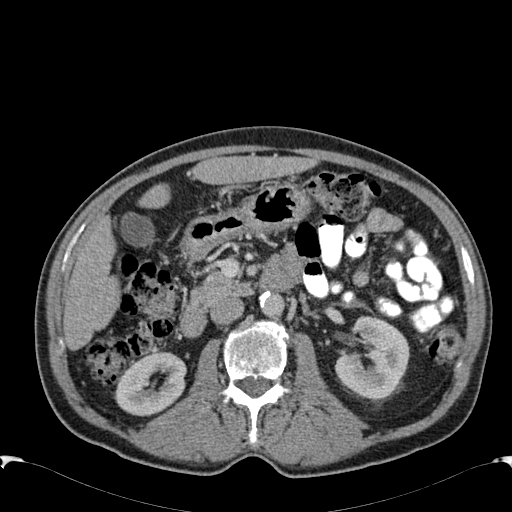
CT scan slice | Image size 512x512

Kidney: bounding box region(116, 353, 185, 415); region(335, 317, 408, 399).
Liver: bounding box region(63, 216, 120, 350); region(140, 184, 168, 207); region(193, 156, 317, 183).